Slice 72 of 134. Computed tomography. Image size 512x512. Field of view 377 mm wide, 1.50 mm slice spacing. Abdomen. 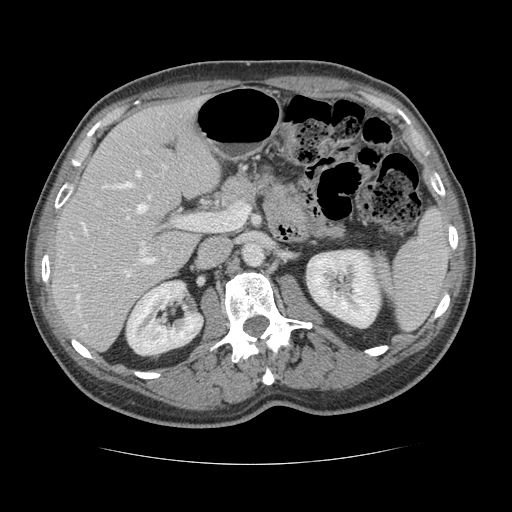

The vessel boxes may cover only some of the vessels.
[15/17] hepatic vessel: <box>123,270,130,276</box>, <box>79,313,81,316</box>, <box>162,164,165,168</box>, <box>126,216,128,218</box>, <box>177,215,199,229</box>, <box>74,309,78,311</box>, <box>137,203,146,212</box>, <box>120,181,131,187</box>, <box>76,295,79,301</box>, <box>148,195,150,197</box>, <box>81,222,86,233</box>, <box>102,184,107,187</box>, <box>139,242,154,263</box>, <box>84,324,86,327</box>, <box>136,170,140,176</box>